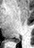 Hippocampus, MRI, 34x48 px

The posterior hippocampus is bounded by x1=11, y1=39, x2=19, y2=42.